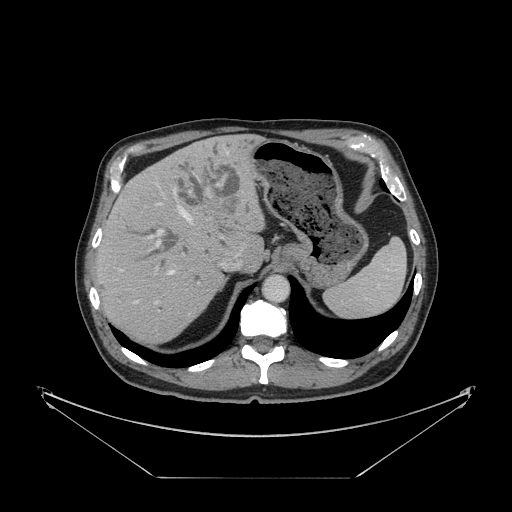
CT slice
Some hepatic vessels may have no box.
{"hepatic_vessel": ["bbox(172, 187, 175, 196)", "bbox(221, 263, 226, 268)", "bbox(157, 229, 162, 234)", "bbox(178, 207, 191, 221)", "bbox(218, 183, 220, 185)", "bbox(148, 236, 153, 237)", "bbox(157, 203, 161, 204)", "bbox(155, 267, 156, 273)", "bbox(134, 301, 137, 302)", "bbox(156, 241, 159, 245)", "bbox(168, 270, 173, 274)"], "liver_tumor": ["bbox(196, 196, 241, 223)"]}